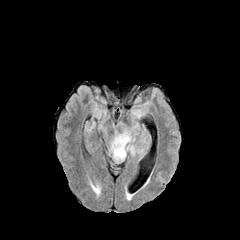
FLAIR MR image.
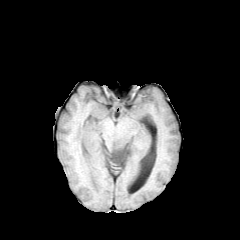
Same slice, T1-weighted MR image.
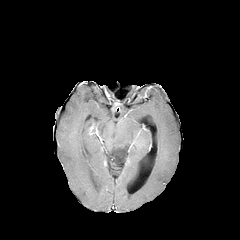
Same slice, post-contrast T1-weighted MR.
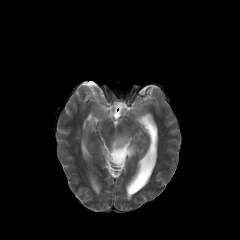
Same slice, T2-weighted magnetic resonance.
Image size 240x240
The edema is bounded by (left=107, top=125, right=146, bottom=163).